CT image. Slice 52/95. 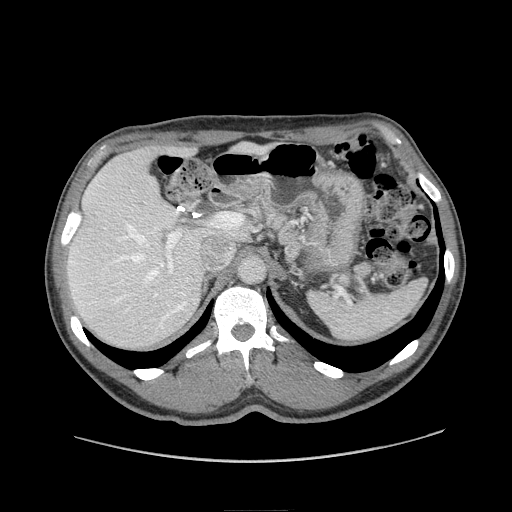
Pancreas: bbox=[264, 210, 301, 260].